FLAIR MRI.
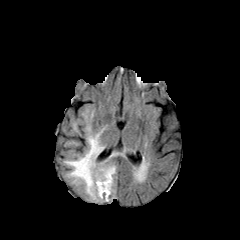
T1-weighted magnetic resonance.
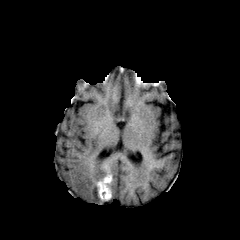
Post-contrast T1-weighted MR image.
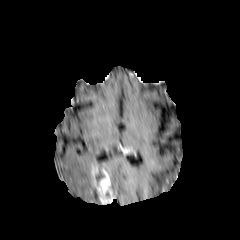
T2-weighted MR image.
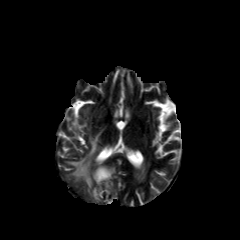
The enhancing tumor is at <bbox>92, 166, 111, 201</bbox>. 2 edema regions are bounded by <bbox>64, 124, 116, 202</bbox>, <bbox>71, 122, 79, 131</bbox>. 2 non-enhancing tumor core regions are located at <bbox>101, 191, 115, 202</bbox>, <bbox>95, 172, 103, 183</bbox>.